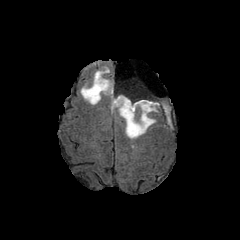
FLAIR MR image.
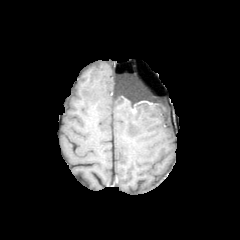
T1-weighted MRI of the same slice.
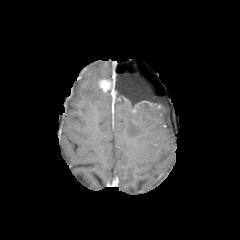
Post-contrast T1-weighted MR.
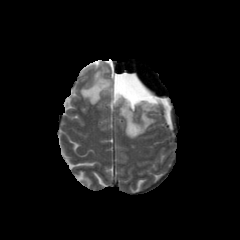
T2-weighted MR image.
Image size 240x240
The enhancing tumor is bounded by box=[98, 78, 115, 111]. 2 edema regions are located at box=[80, 64, 111, 105]; box=[114, 98, 169, 138]. The non-enhancing tumor core is located at box=[114, 87, 161, 105].